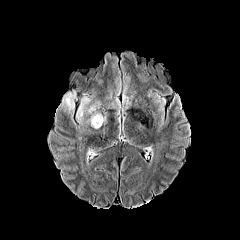
FLAIR MR image.
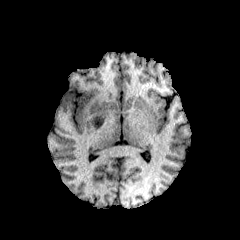
Same slice, T1-weighted MR image.
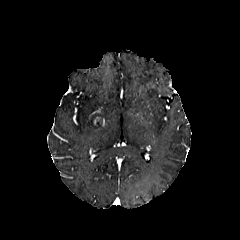
Post-contrast T1-weighted magnetic resonance.
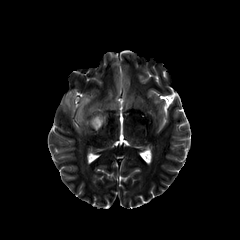
Same slice, T2-weighted MR.
Brain.
3 edema regions appear at 104 88 120 108, 75 96 102 132, 57 92 75 121.